Slice index 396 | CT

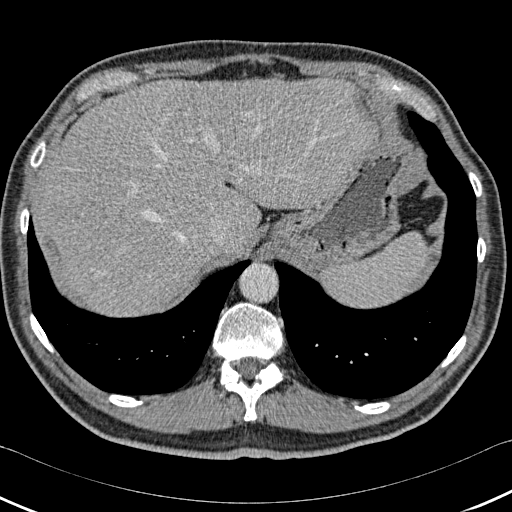 - bone: bbox=[441, 336, 465, 367]; bbox=[20, 209, 28, 233]; bbox=[213, 303, 282, 420]; bbox=[469, 172, 481, 196]; bbox=[30, 141, 45, 167]; bbox=[355, 402, 389, 414]; bbox=[30, 314, 53, 352]; bbox=[109, 395, 142, 407]; bbox=[477, 237, 485, 261]
- lung: bbox=[274, 110, 477, 401]; bbox=[27, 215, 251, 395]
- liver: bbox=[38, 78, 374, 316]